FLAIR MR image.
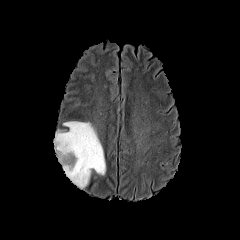
T1-weighted MR.
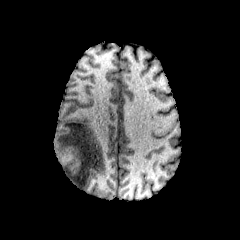
Post-contrast T1-weighted magnetic resonance.
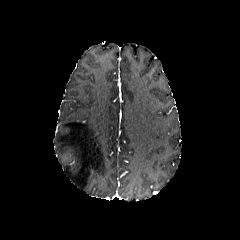
T2-weighted MR.
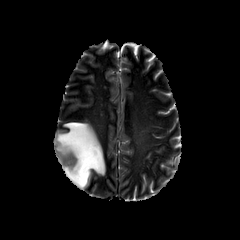
Annotated regions:
• non-enhancing tumor core: {"x1": 58, "y1": 151, "x2": 74, "y2": 167}
• edema: {"x1": 53, "y1": 121, "x2": 106, "y2": 189}